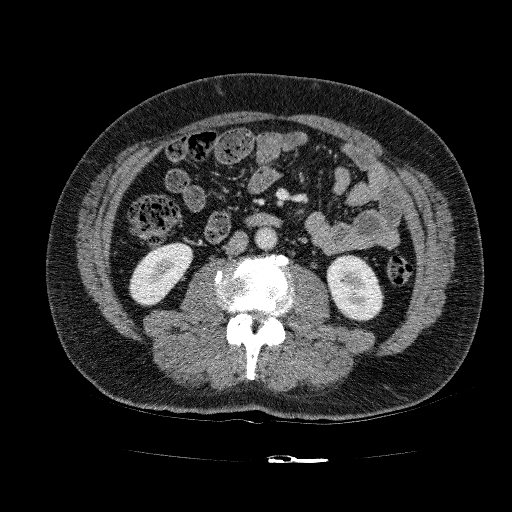
512x512 px; Computed tomography

Annotated regions:
- kidney: box=[130, 243, 191, 304]; box=[327, 256, 382, 319]